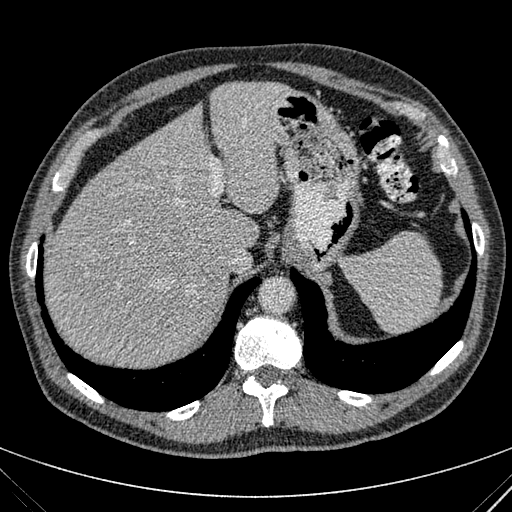

CT
2 liver regions appear at [44,103,259,365], [211,83,297,215].